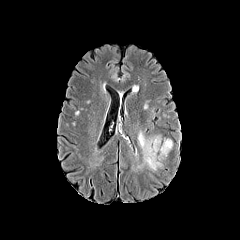
FLAIR MR.
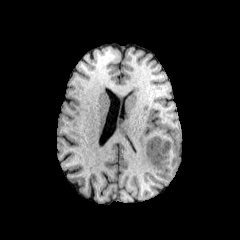
Same slice, T1-weighted magnetic resonance.
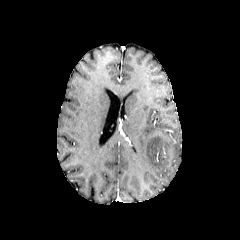
Same slice, post-contrast T1-weighted MR.
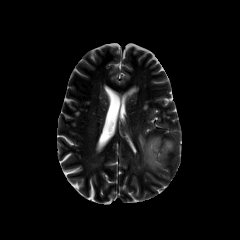
T2-weighted magnetic resonance of the same slice.
Brain
<segmentation>
  <edema>[x1=138, y1=134, x2=160, y2=170], [x1=160, y1=139, x2=172, y2=155]</edema>
</segmentation>